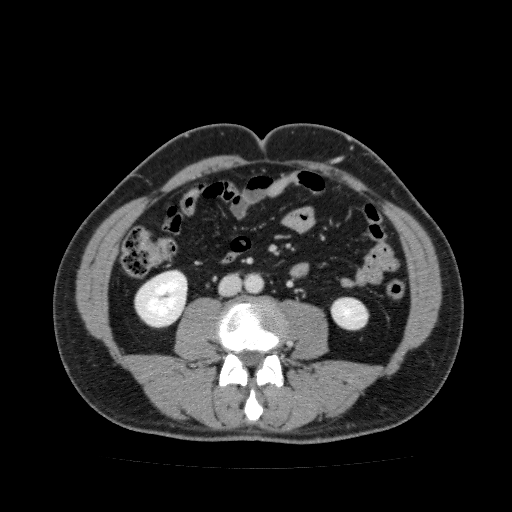
CT slice; Abdomen
• kidney: 135,271,186,326; 331,298,367,329